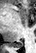

Image size 36x53. MRI slice.

Posterior hippocampus: 13 42 23 47.